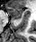

MR image

{
  "anterior_hippocampus": [
    "[x1=7, y1=7, x2=23, y2=19]"
  ]
}